FLAIR MRI.
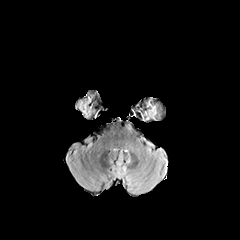
T1-weighted MR.
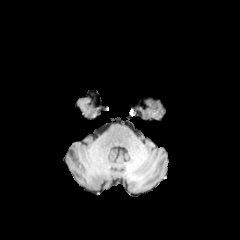
Post-contrast T1-weighted MR image.
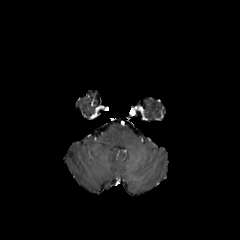
T2-weighted MR image.
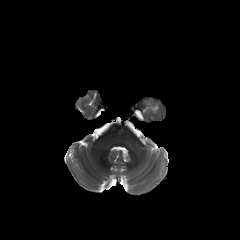
Brain.
Edema: bbox(144, 99, 157, 118).